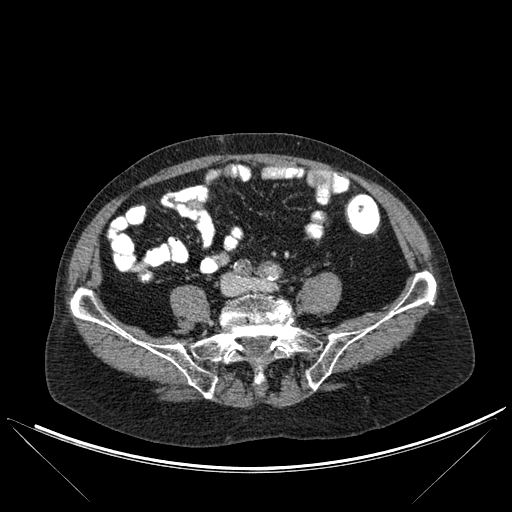

Computed tomography

2 bone regions are located at 306, 271, 435, 389; 70, 288, 321, 398.